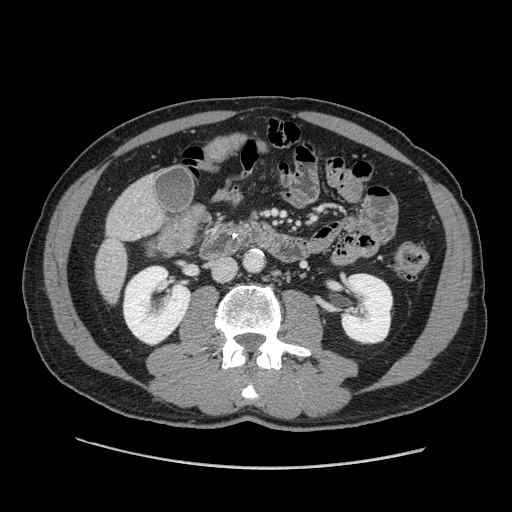
Computed tomography
Segmented structures:
• pancreas: {"x1": 235, "y1": 209, "x2": 275, "y2": 242}